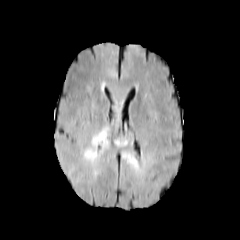
FLAIR MR.
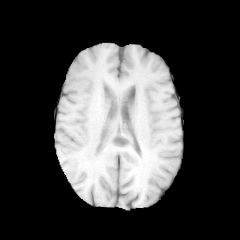
T1-weighted MR of the same slice.
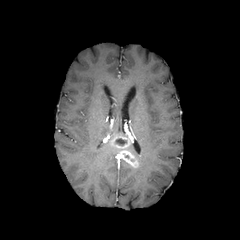
Post-contrast T1-weighted MRI.
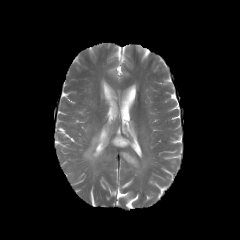
T2-weighted MRI.
<segmentation>
  <enhancing_tumor>112 136 139 167</enhancing_tumor>
  <edema>83 125 109 164</edema>
  <non-enhancing_tumor_core>114 138 127 145</non-enhancing_tumor_core>
</segmentation>